CT scan slice
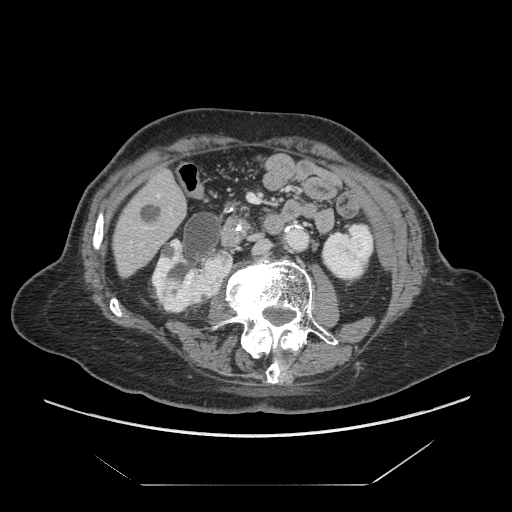

Segmented structures:
• pancreas: [219,197,253,219]